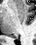 36x45 px; Hippocampus; MR image

<segmentation>
  <posterior_hippocampus>rect(13, 35, 17, 38)</posterior_hippocampus>
</segmentation>